Computed tomography

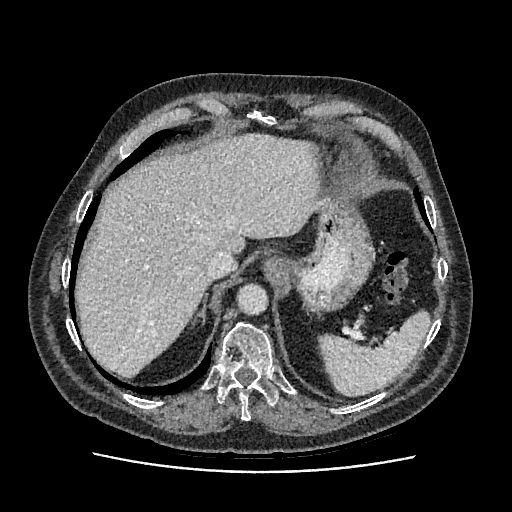 liver: left=77, top=134, right=318, bottom=377